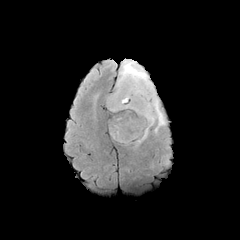
FLAIR MR.
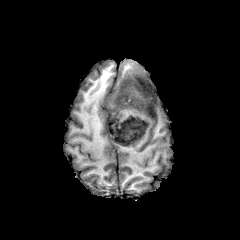
Same slice, T1-weighted MR.
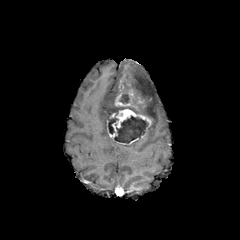
Post-contrast T1-weighted MRI.
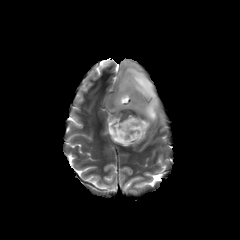
T2-weighted MRI.
Head. 240x240 px.
Enhancing tumor = <box>107,109,151,140</box>, <box>115,89,137,108</box>.
Non-enhancing tumor core = <box>114,115,148,143</box>, <box>108,72,152,134</box>.
Edema = <box>117,59,165,125</box>.